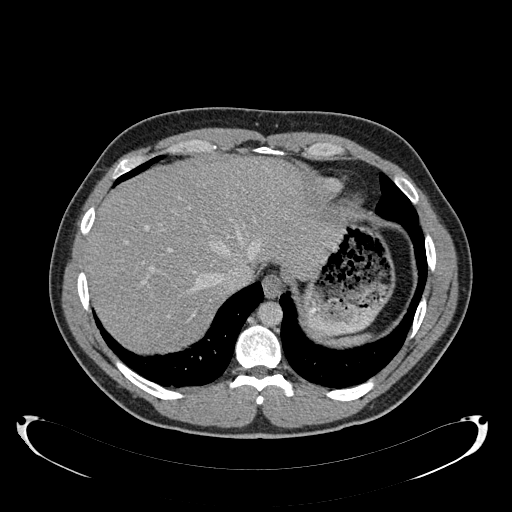 CT slice
<segmentation>
  <liver>box(85, 157, 339, 351)</liver>
</segmentation>